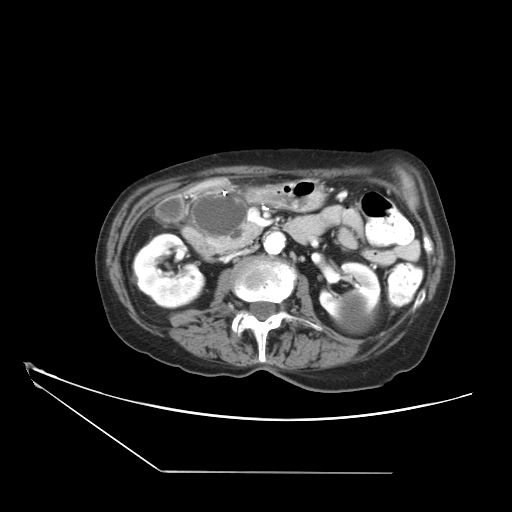

CT image
Pancreas — <box>190,189,261,253</box>.
Pancreatic tumor — <box>192,196,246,238</box>.